CT image

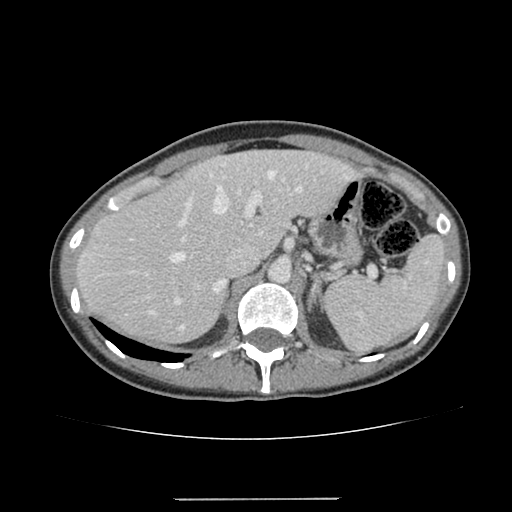

{
  "liver": [
    "[x1=77, y1=150, x2=363, y2=344]"
  ]
}